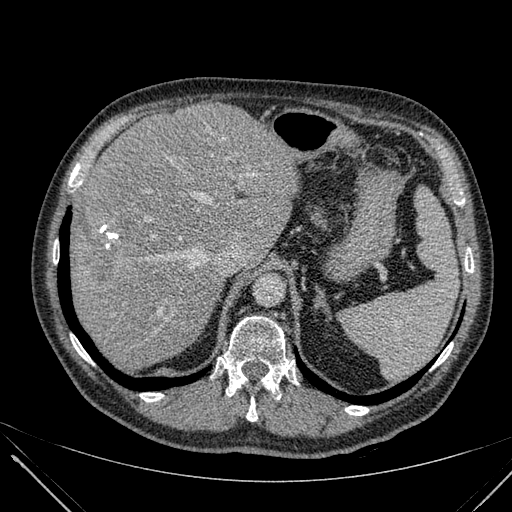
CT. Liver.
<segmentation>
  <focal_liver_lesion>116:219:134:235, 96:245:117:279</focal_liver_lesion>
  <liver>71:103:298:370</liver>
</segmentation>